Computed tomography | Image size 512x512

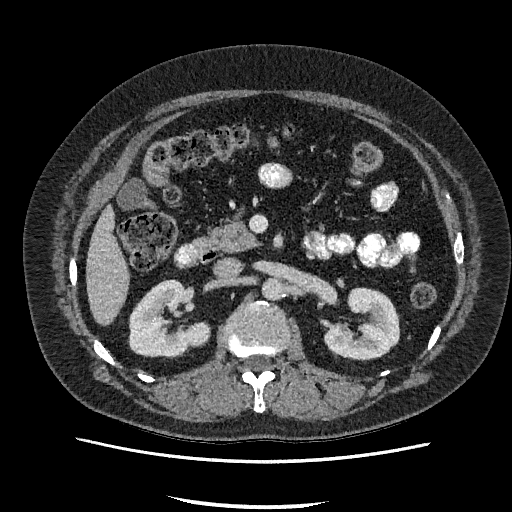
• kidney: left=325, top=289, right=398, bottom=358; left=130, top=280, right=207, bottom=355
• liver: left=86, top=206, right=130, bottom=325